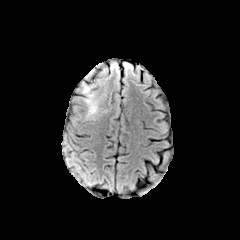
FLAIR MR image.
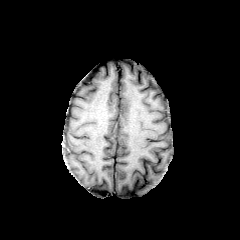
T1-weighted magnetic resonance.
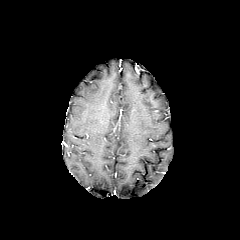
Post-contrast T1-weighted MR image of the same slice.
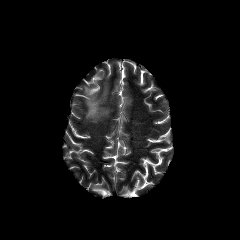
T2-weighted MR.
Edema: bounding box <box>83,86,98,117</box>.